Image width 240 mm, Slice 127 of 155, 240x240
FLAIR magnetic resonance.
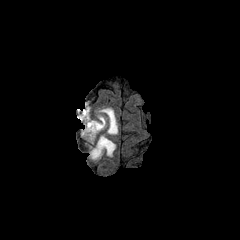
T1-weighted MRI.
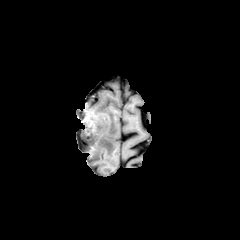
Post-contrast T1-weighted MRI.
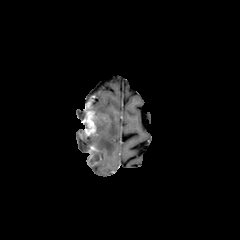
T2-weighted MR image.
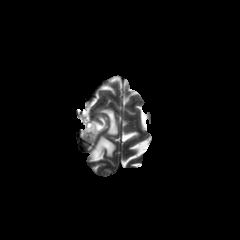
<segmentation>
  <edema>bbox=[81, 104, 117, 160]</edema>
  <enhancing_tumor>bbox=[82, 104, 95, 135]</enhancing_tumor>
</segmentation>